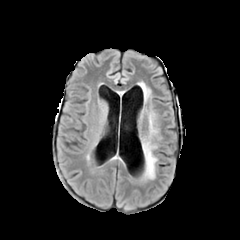
FLAIR MR.
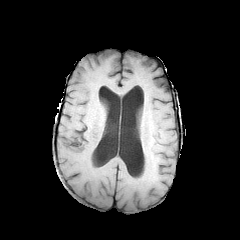
T1-weighted MR image.
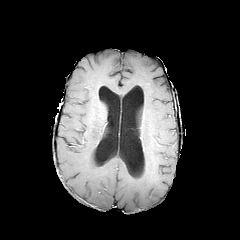
Same slice, post-contrast T1-weighted MRI.
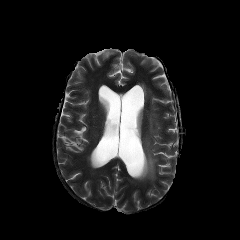
Same slice, T2-weighted MR.
Head.
3 edema regions are bounded by 139:82:150:96, 141:137:157:178, 148:113:157:137.